FLAIR MR.
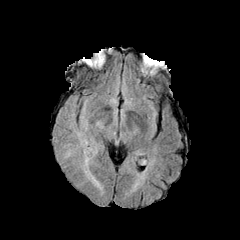
T1-weighted MRI.
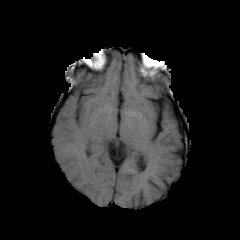
Post-contrast T1-weighted MR.
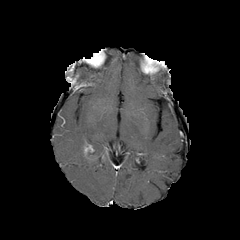
T2-weighted magnetic resonance.
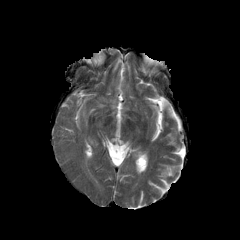
Edema: region(78, 133, 102, 189).